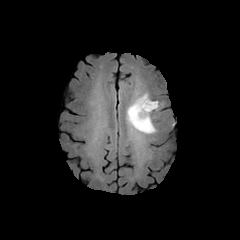
FLAIR MR image.
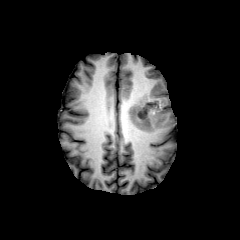
T1-weighted MRI.
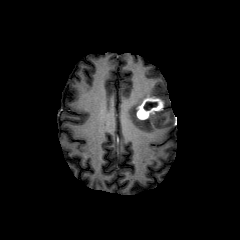
Post-contrast T1-weighted MRI.
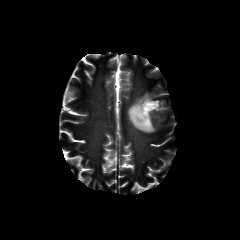
T2-weighted MRI of the same slice.
The enhancing tumor is bounded by (left=136, top=96, right=163, bottom=120). The edema appears at (left=127, top=92, right=161, bottom=134). The non-enhancing tumor core is bounded by (left=144, top=102, right=157, bottom=110).